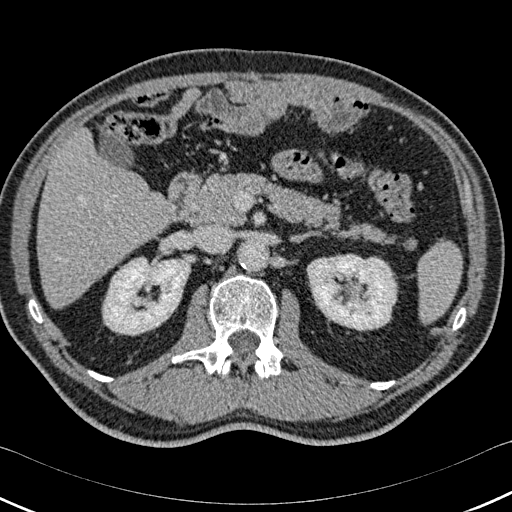
Abdomen. CT scan slice. Image size 512x512. bone:
  - box=[88, 371, 112, 381]
  - box=[370, 381, 394, 389]
  - box=[172, 275, 283, 378]
  - box=[453, 308, 465, 329]
  - box=[29, 300, 42, 322]
kidney:
  - box=[103, 258, 189, 334]
  - box=[307, 255, 396, 329]
liver:
  - box=[38, 128, 166, 305]